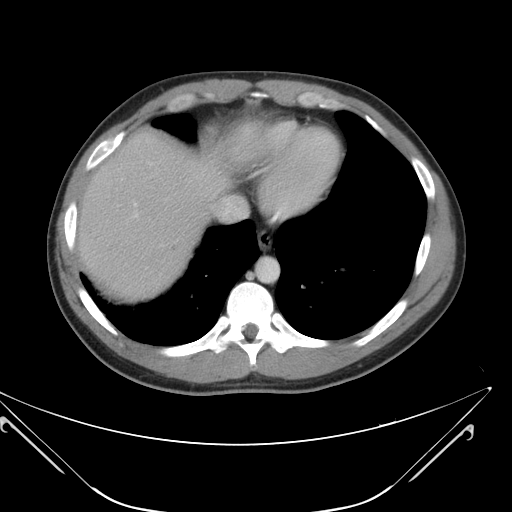 CT slice.

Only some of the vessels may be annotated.
Hepatic vessel — <bbox>223, 199, 242, 216</bbox>, <bbox>134, 204, 136, 205</bbox>.